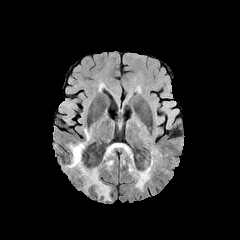
FLAIR MRI.
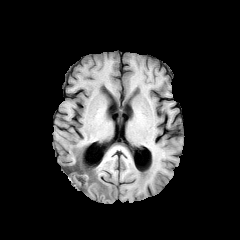
T1-weighted MRI.
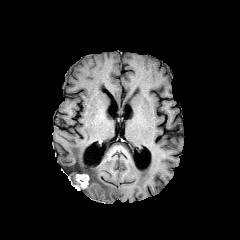
Same slice, post-contrast T1-weighted MRI.
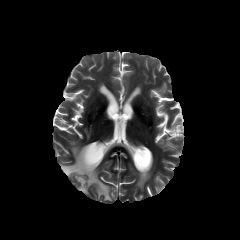
T2-weighted MRI.
Brain
Non-enhancing tumor core: bounding box l=64, t=159, r=91, b=185.
Enhancing tumor: bounding box l=76, t=174, r=89, b=188.
Edema: bounding box l=67, t=142, r=86, b=167; l=103, t=144, r=115, b=158; l=128, t=163, r=151, b=187; l=89, t=167, r=111, b=200.